Computed tomography. Liver. 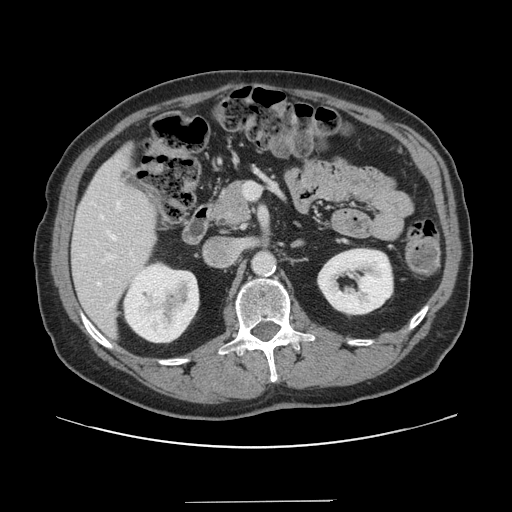
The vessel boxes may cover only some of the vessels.
Hepatic vessel: bounding box <bbox>97, 282, 100, 285</bbox>, <bbox>101, 215, 103, 217</bbox>, <bbox>244, 183, 256, 198</bbox>, <bbox>108, 232, 115, 240</bbox>, <bbox>102, 253, 116, 262</bbox>, <bbox>130, 251, 132, 253</bbox>, <bbox>117, 202, 118, 206</bbox>.